Slice 512 of 841, Image size 512x512, Computed tomography 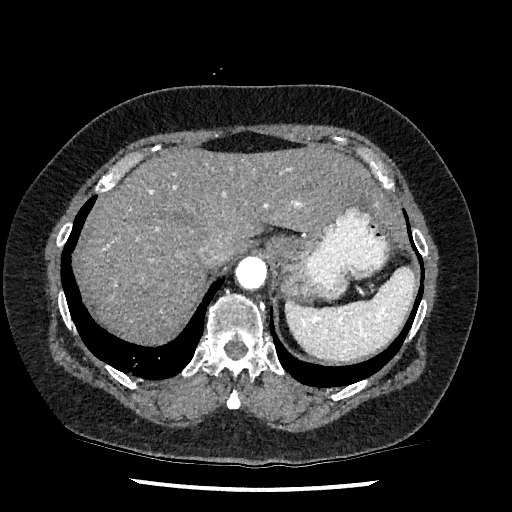
Hepatic lesion: bounding box <bbox>360, 197, 367, 206</bbox>.
Liver: bounding box <bbox>78, 147, 405, 341</bbox>.